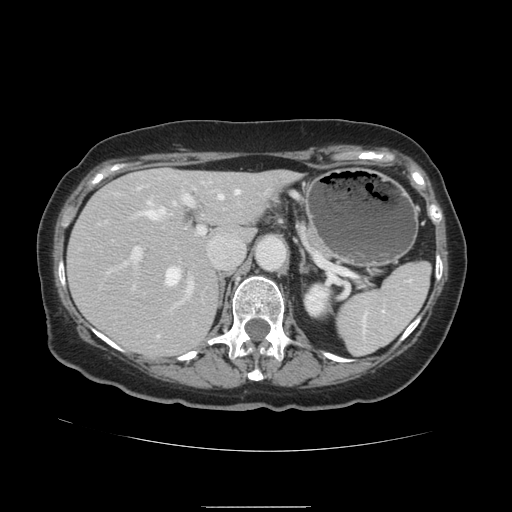 CT | 512x512
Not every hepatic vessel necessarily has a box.
Hepatic vessel: bounding box 140,207,163,218; 174,304,177,306; 217,194,222,199; 145,201,149,204; 181,193,191,204; 196,227,204,234; 164,267,179,286; 137,187,141,188; 234,190,239,194; 131,247,140,261; 188,278,192,291.